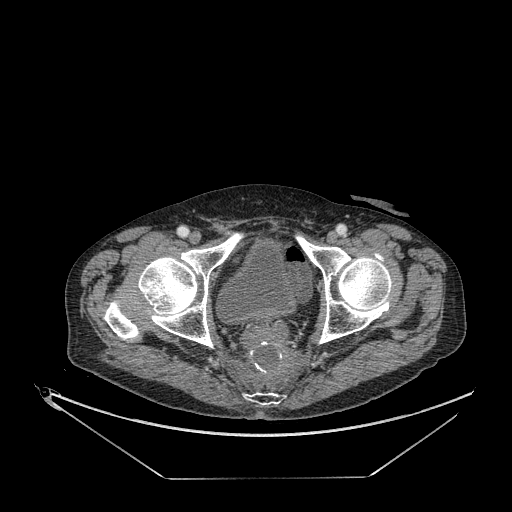 Pelvis. 512x512. Computed tomography.

- urinary bladder: (216,239,298,323)